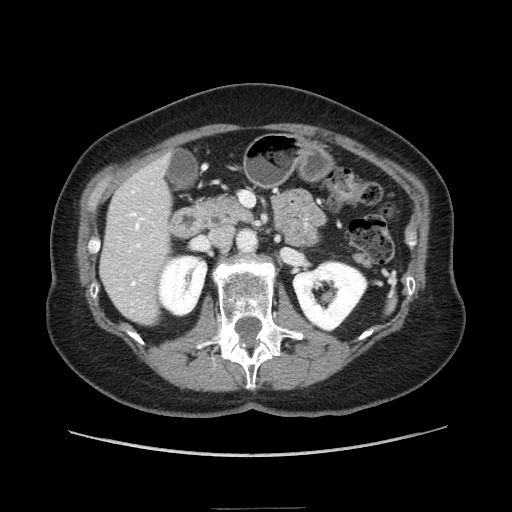

CT image.

2 pancreas regions appear at bbox(197, 195, 252, 227); bbox(356, 255, 369, 265).